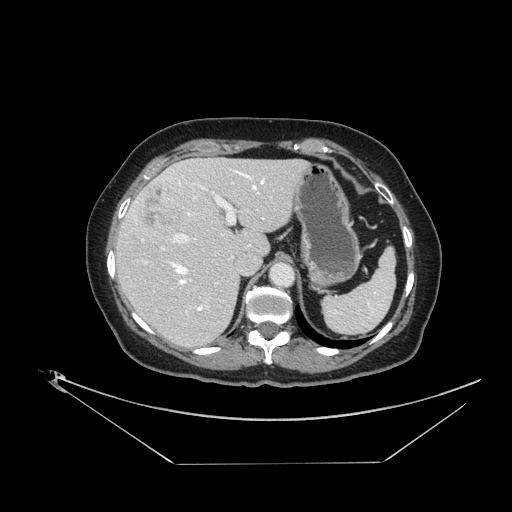
CT image. Abdomen.
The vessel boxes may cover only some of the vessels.
8 hepatic vessel regions appear at [x1=135, y1=202, x2=137, y2=203], [x1=197, y1=305, x2=205, y2=310], [x1=169, y1=262, x2=187, y2=284], [x1=173, y1=234, x2=188, y2=242], [x1=187, y1=212, x2=191, y2=215], [x1=262, y1=179, x2=263, y2=181], [x1=253, y1=185, x2=254, y2=187], [x1=214, y1=194, x2=234, y2=223]. The liver tumor is located at [x1=138, y1=182, x2=178, y2=227].